Slice 63 of 113, Computed tomography, Abdomen

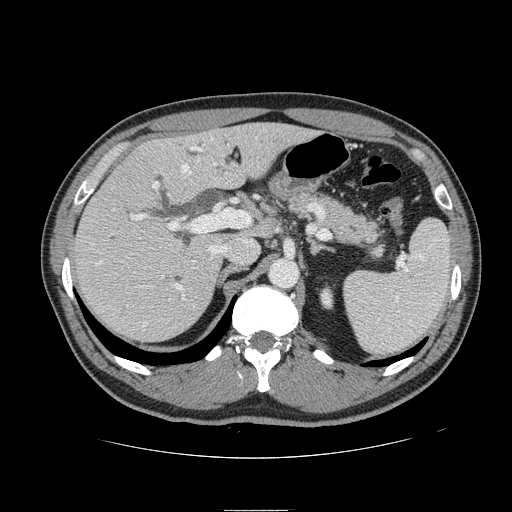
Annotated regions:
• pancreas: <box>289,193,382,256</box>